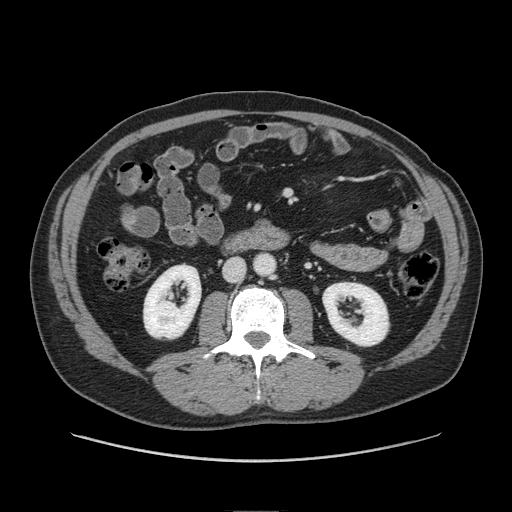

CT scan slice

Pancreas — box(253, 216, 272, 225).